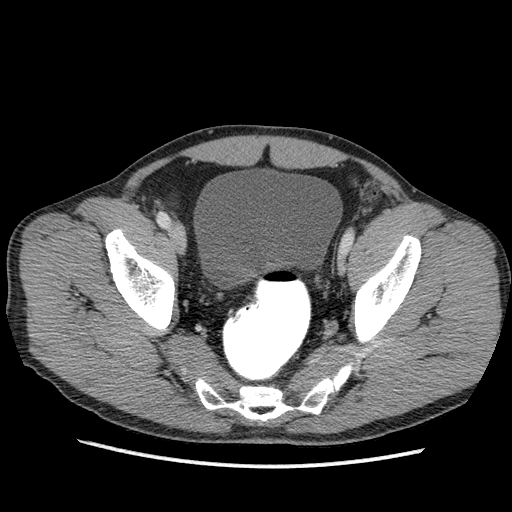
Pelvis; Computed tomography
The urinary bladder is located at {"x1": 194, "y1": 169, "x2": 342, "y2": 289}.